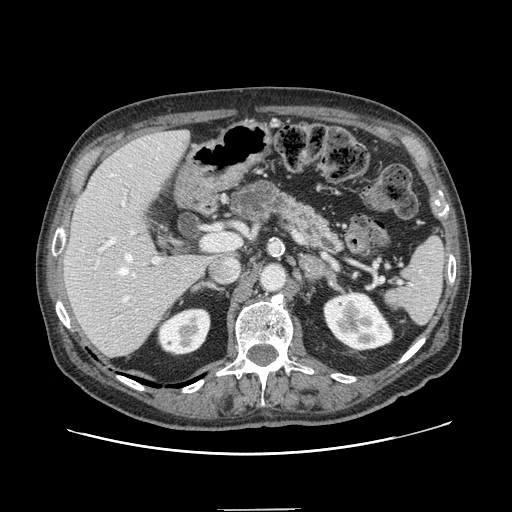 CT image. Abdomen.
The pancreas is located at (228, 178, 344, 254).